Image size 35x53. Slice index 10. Medial temporal lobe. MR image.

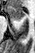 The anterior hippocampus lies within <box>7,6,25,20</box>.